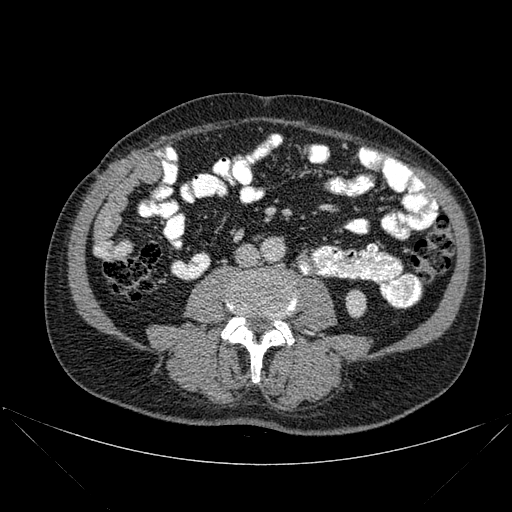
CT; Abdomen; Image size 512x512
The bone is located at box=[221, 270, 296, 382]. The kidney is at box=[346, 291, 365, 316].